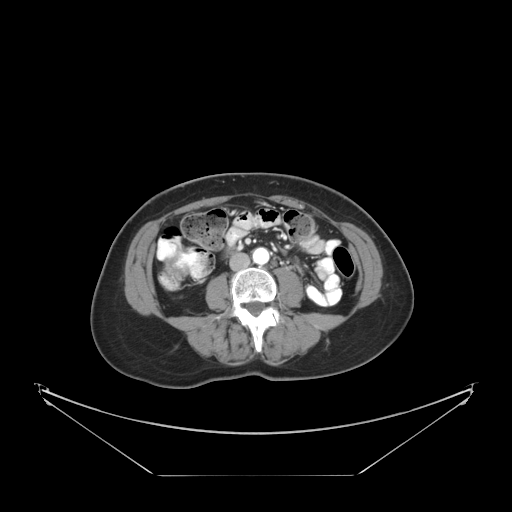
CT image. - colon tumor: (left=164, top=254, right=188, bottom=280)